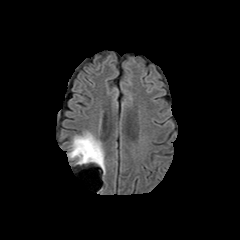
FLAIR magnetic resonance.
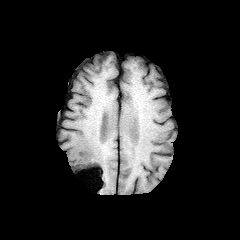
T1-weighted MR.
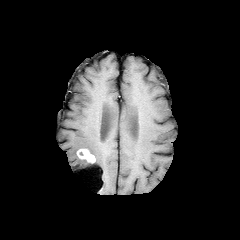
Post-contrast T1-weighted MRI.
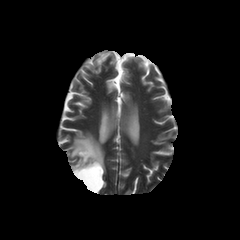
Same slice, T2-weighted MR image.
240x240.
enhancing tumor: (x1=77, y1=148, x2=95, y2=162) | edema: (x1=67, y1=131, x2=105, y2=177) | non-enhancing tumor core: (x1=80, y1=148, x2=101, y2=175)